240x240
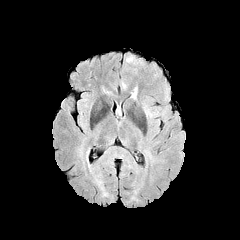
FLAIR MR image.
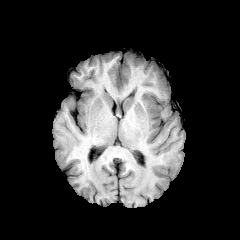
Same slice, T1-weighted magnetic resonance.
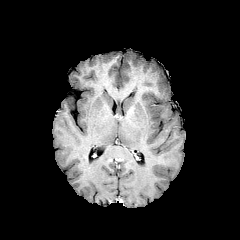
Post-contrast T1-weighted MR image of the same slice.
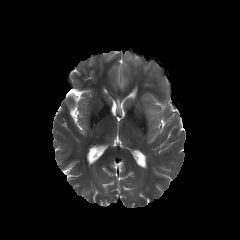
T2-weighted MR image of the same slice.
Edema: box(130, 87, 137, 99); box(145, 108, 157, 118).